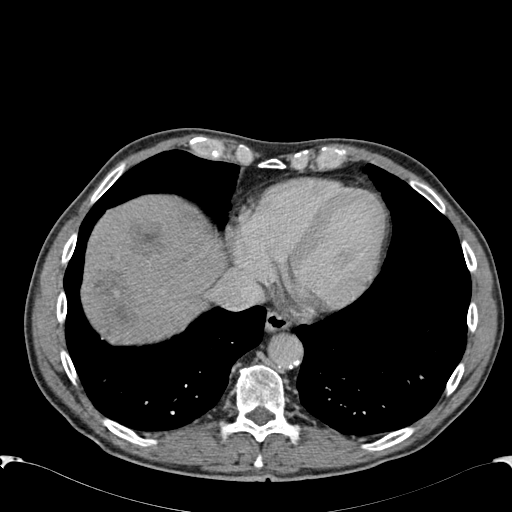

Abdomen, CT image

Liver at x1=82, y1=194, x2=226, y2=342.
Hepatic lesion at x1=130, y1=225, x2=163, y2=254; x1=180, y1=216, x2=190, y2=227; x1=96, y1=271, x2=132, y2=324.